Slice 48/155, Head
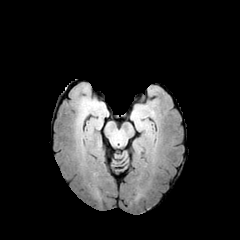
FLAIR magnetic resonance.
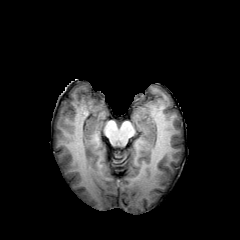
T1-weighted magnetic resonance of the same slice.
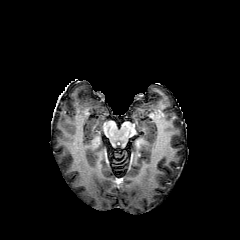
Post-contrast T1-weighted MR of the same slice.
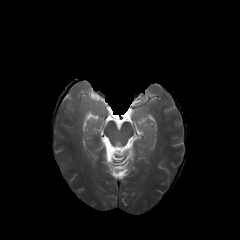
T2-weighted MR image.
The edema appears at box=[81, 102, 103, 119].